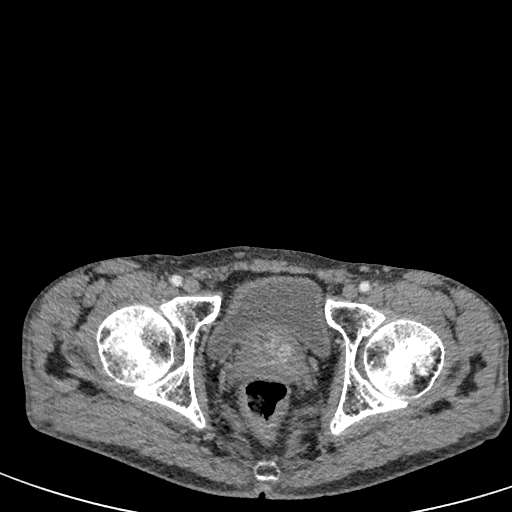 Pelvis; Computed tomography; Image size 512x512
The urinary bladder is located at <bbox>207, 276, 330, 359</bbox>.